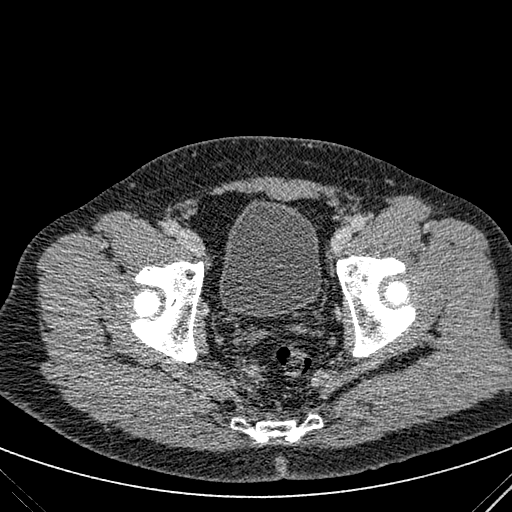 Lower abdomen, CT scan slice
urinary bladder: (218, 198, 322, 316)